Field of view 240 mm wide, 1.00 mm slice spacing; Head; Slice 63 of 155
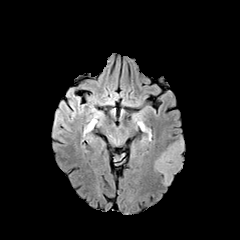
FLAIR MRI.
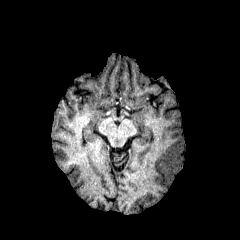
T1-weighted MRI of the same slice.
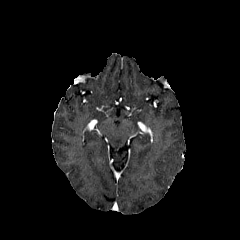
Post-contrast T1-weighted MRI.
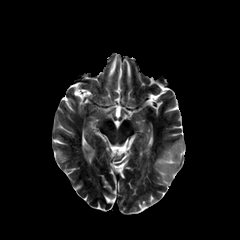
T2-weighted magnetic resonance of the same slice.
Annotated regions:
- edema: 153,136,184,186
- non-enhancing tumor core: 173,145,184,153